FLAIR MRI.
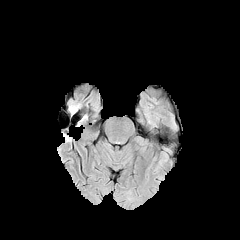
T1-weighted MR image.
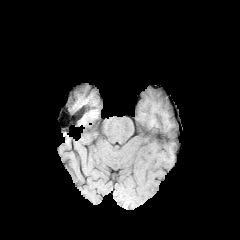
Post-contrast T1-weighted MR.
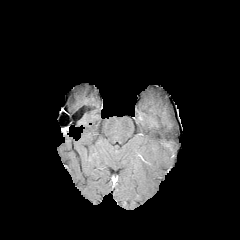
T2-weighted MR image.
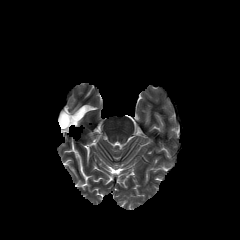
240x240.
The edema lies within (69,103,79,114).